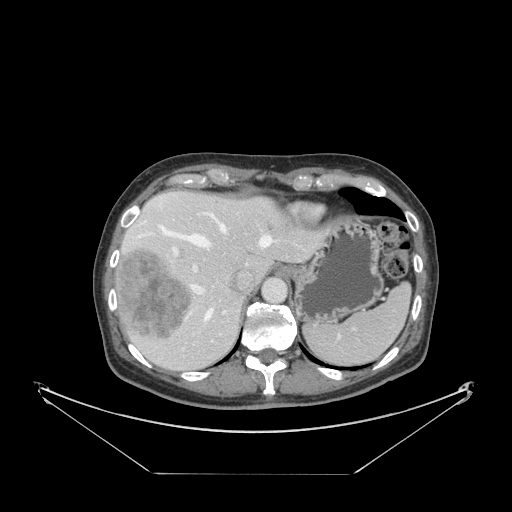 CT slice; Image size 512x512

spleen:
  - region(304, 284, 410, 367)